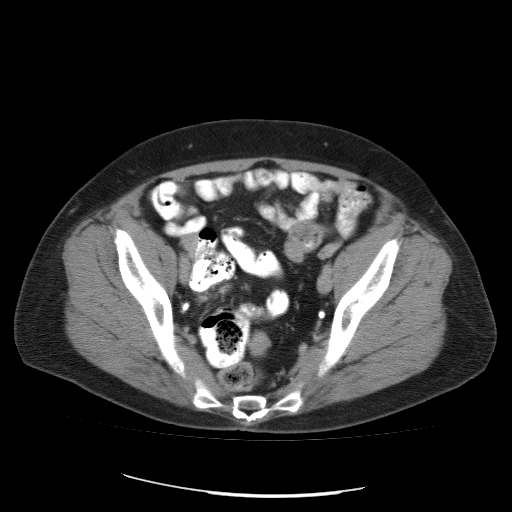

CT scan slice.

The colon tumor is bounded by (249,331,269,354).